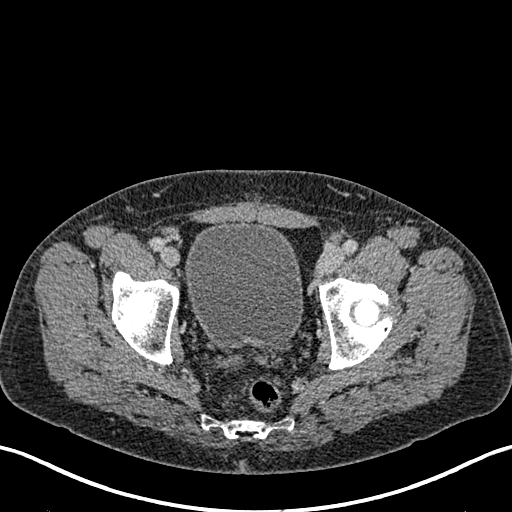

CT scan slice, Lower abdomen
The urinary bladder appears at (185, 220, 303, 347).